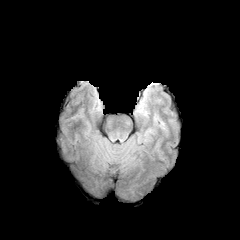
FLAIR MR image.
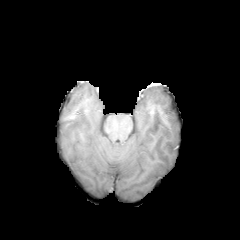
Same slice, T1-weighted magnetic resonance.
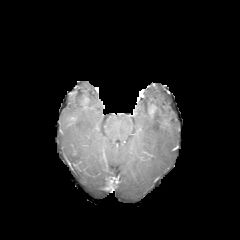
Post-contrast T1-weighted magnetic resonance.
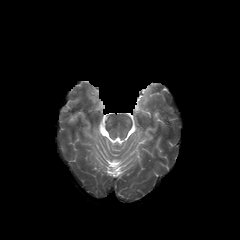
T2-weighted MR image of the same slice.
Head.
{
  "edema": [
    "box(134, 133, 149, 143)",
    "box(139, 98, 157, 121)"
  ]
}